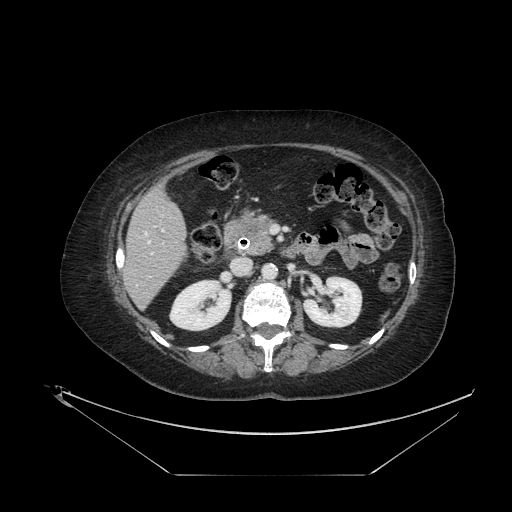
Image size 512x512, CT scan slice

Annotated regions:
• pancreas: rect(226, 211, 275, 256)
• pancreatic tumor: rect(237, 217, 267, 237)